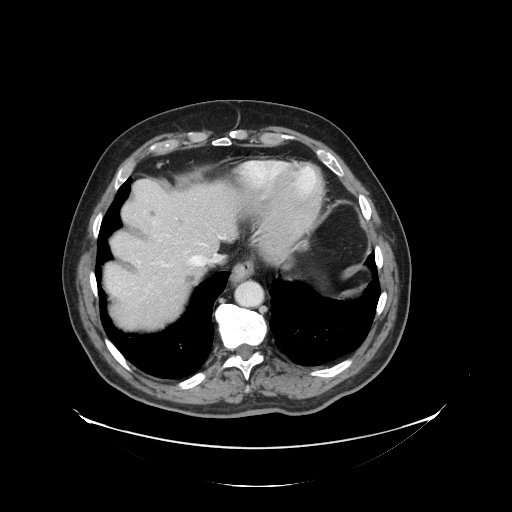

Image size 512x512. CT image.

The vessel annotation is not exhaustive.
7 hepatic vessel regions appear at x1=201, y1=259, x2=212, y2=266; x1=138, y1=261, x2=139, y2=263; x1=194, y1=273, x2=196, y2=274; x1=219, y1=236, x2=225, y2=239; x1=202, y1=243, x2=205, y2=245; x1=188, y1=256, x2=200, y2=262; x1=214, y1=255, x2=216, y2=256.